Image size 37x52, Magnetic resonance, Slice 25 of 34, Hippocampus 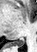 posterior_hippocampus:
  - region(10, 37, 22, 45)